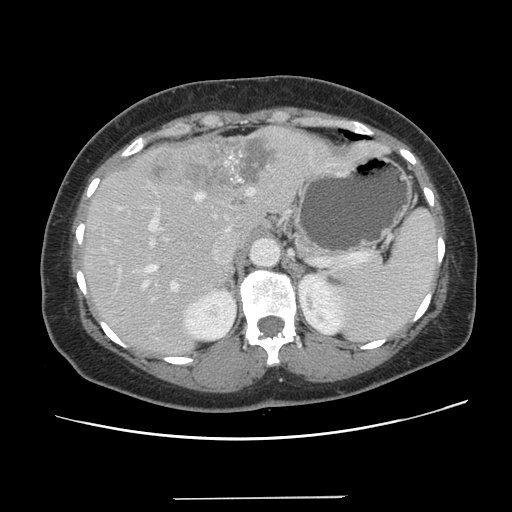
Liver; 512x512; CT
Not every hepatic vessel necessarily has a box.
{"hepatic_vessel": ["171, 282, 177, 290", "247, 188, 254, 194", "142, 281, 148, 287", "143, 265, 156, 271", "118, 269, 120, 272", "118, 207, 121, 209", "150, 240, 153, 245", "149, 207, 158, 230", "195, 193, 204, 199"], "liver_tumor": ["148, 137, 273, 189"]}